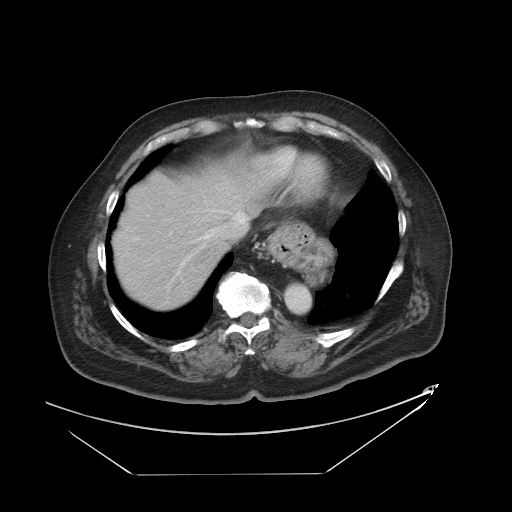

CT slice. Abdomen. Image size 512x512. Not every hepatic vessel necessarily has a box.
hepatic vessel: box=[233, 213, 246, 219]; box=[181, 257, 189, 266]; box=[197, 225, 224, 240]; box=[203, 217, 205, 219]